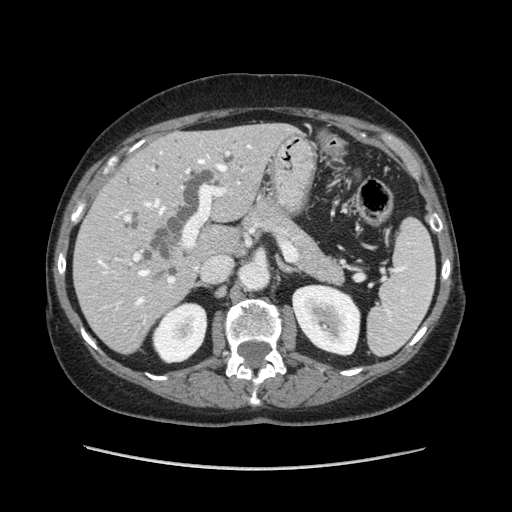

Abdomen, Image size 512x512, CT image
The pancreas is located at bbox(242, 190, 346, 287).